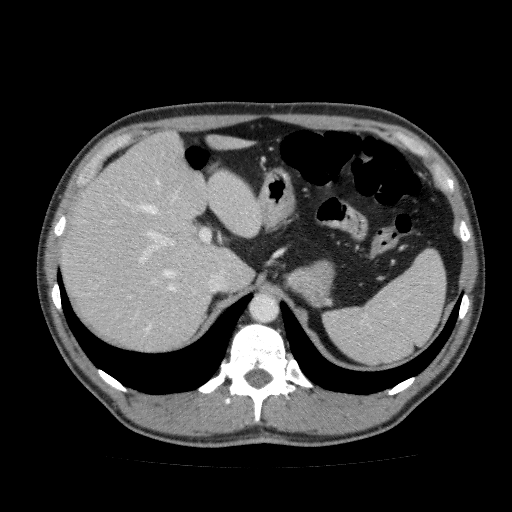 512x512 px, CT image
2 liver regions are bounded by rect(61, 129, 261, 353); rect(206, 133, 254, 150).